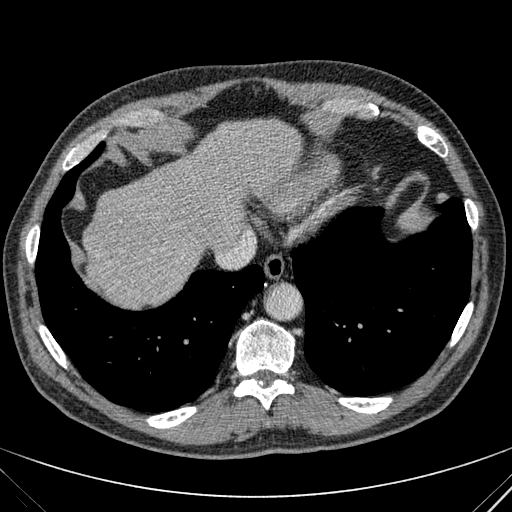

CT slice

Liver — [83,120,299,306].